CT. Image width 347 mm. Abdomen.

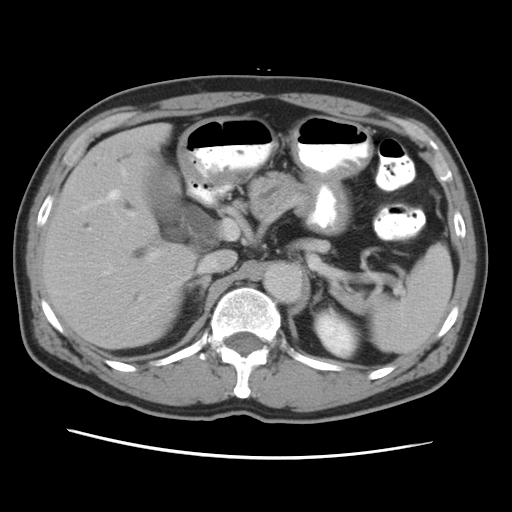

{
  "pancreas": [
    "box(245, 172, 313, 219)"
  ]
}